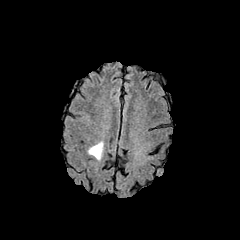
FLAIR MR.
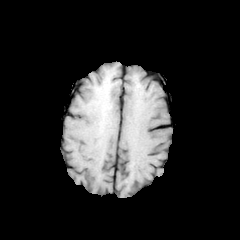
T1-weighted MR image of the same slice.
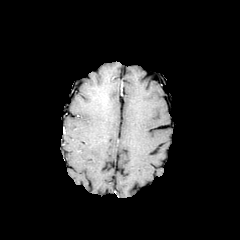
Post-contrast T1-weighted MRI of the same slice.
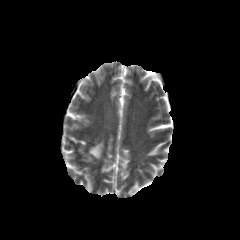
T2-weighted magnetic resonance of the same slice.
Brain
Findings:
* edema: bbox=[88, 141, 103, 160]